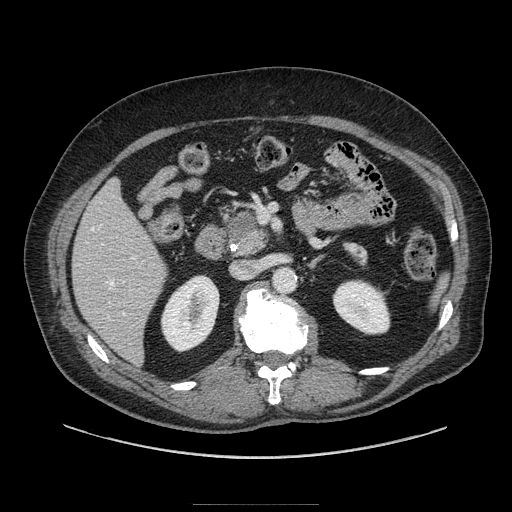 Image size 512x512; CT slice
Pancreas = [227, 211, 268, 254], [344, 243, 366, 264].
Pancreatic tumor = [227, 211, 252, 238].